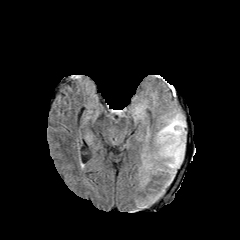
FLAIR magnetic resonance.
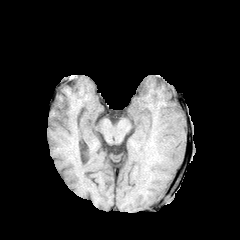
T1-weighted magnetic resonance of the same slice.
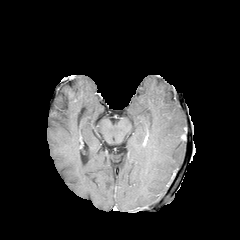
Post-contrast T1-weighted MR.
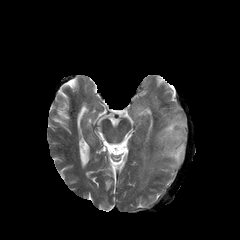
T2-weighted magnetic resonance.
Edema at box(159, 111, 185, 183).